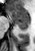 Magnetic resonance.

• anterior hippocampus: (x1=8, y1=9, x2=29, y2=20)
• posterior hippocampus: (x1=14, y1=21, x2=29, y2=30)